CT image, Liver
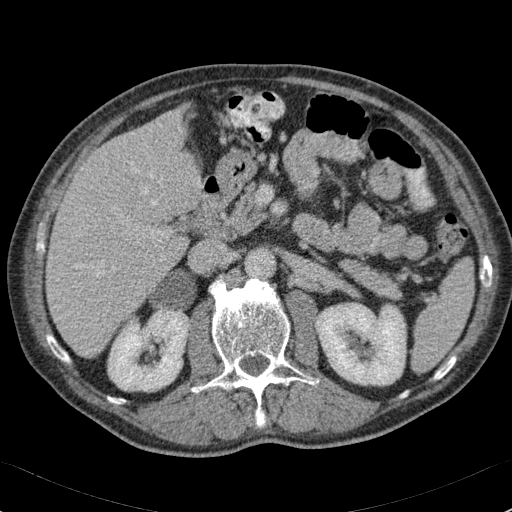 Segmented structures:
• kidney: <bbox>315, 303, 405, 385</bbox>, <bbox>108, 311, 188, 391</bbox>
• liver: <bbox>47, 113, 198, 356</bbox>